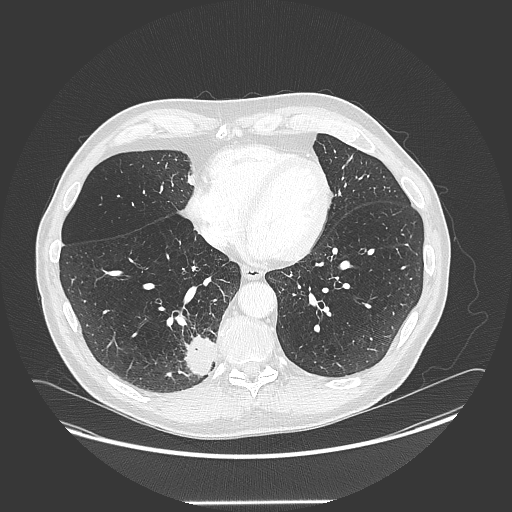
512x512. CT.
{
  "lung_tumor": [
    {"x1": 184, "y1": 337, "x2": 216, "y2": 375}
  ]
}